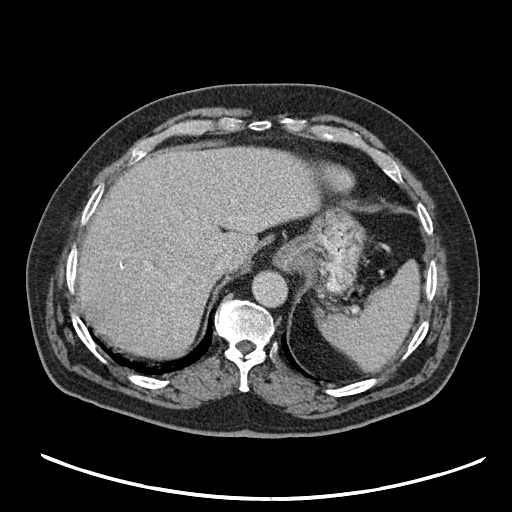 CT image
spleen: l=322, t=263, r=418, b=369